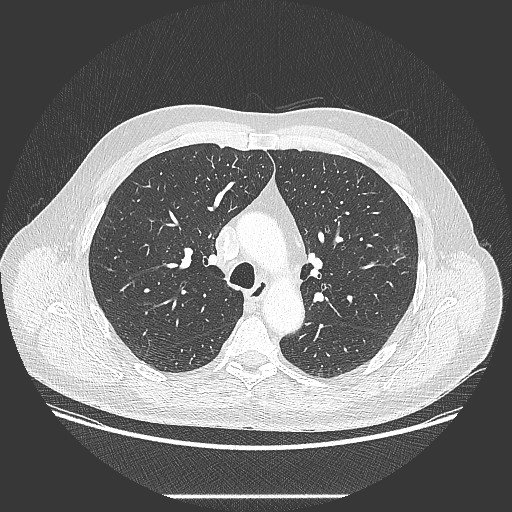
CT slice

The lung tumor is bounded by x1=393, y1=244, x2=406, y2=258.